240x240. Field of view 240x240 mm. Slice 78/155. Head.
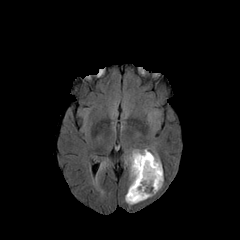
FLAIR MRI.
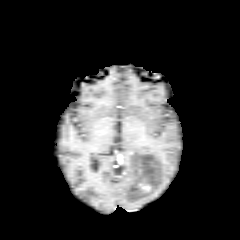
Same slice, T1-weighted magnetic resonance.
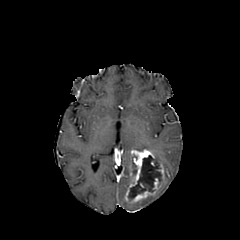
Post-contrast T1-weighted magnetic resonance of the same slice.
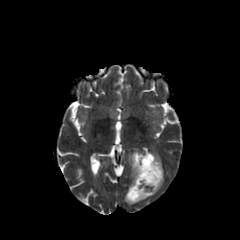
Same slice, T2-weighted MRI.
Edema — 125 151 135 189, 144 147 161 164, 124 193 155 205.
Enhancing tumor — 131 178 159 201, 130 149 154 187, 157 163 164 177.
Non-enhancing tumor core — 129 155 161 199.